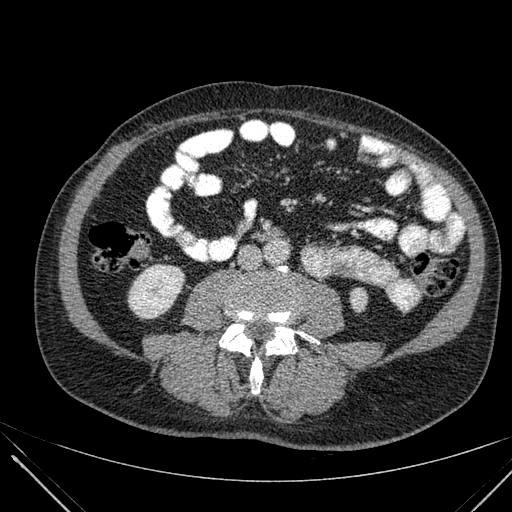
512x512, CT

kidney: [128, 265, 183, 318], [351, 288, 366, 310]